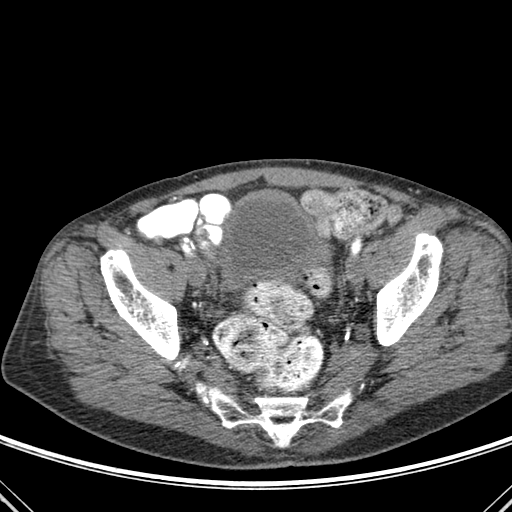

CT scan slice; Lower abdomen
Urinary bladder: box(209, 197, 340, 299).
Bone: box(100, 249, 179, 360); box(196, 383, 351, 446); box(175, 358, 187, 367); box(376, 232, 442, 346).